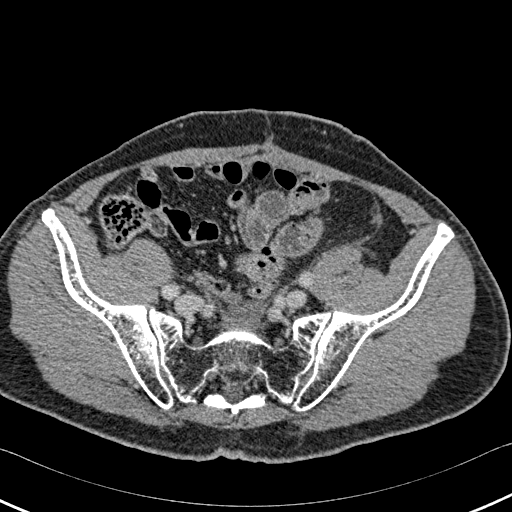

512x512 px; CT image

{"bone": ["box(42, 209, 453, 411)", "box(204, 394, 264, 414)"]}